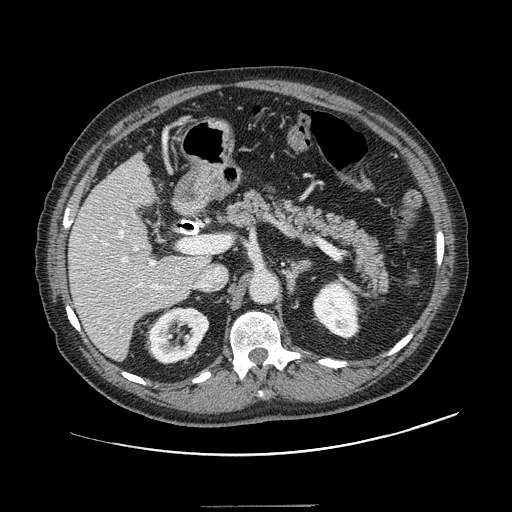 CT, Abdomen
<segmentation>
  <pancreas>box=[222, 190, 389, 303]</pancreas>
</segmentation>